Abdomen; CT; 512x512 px

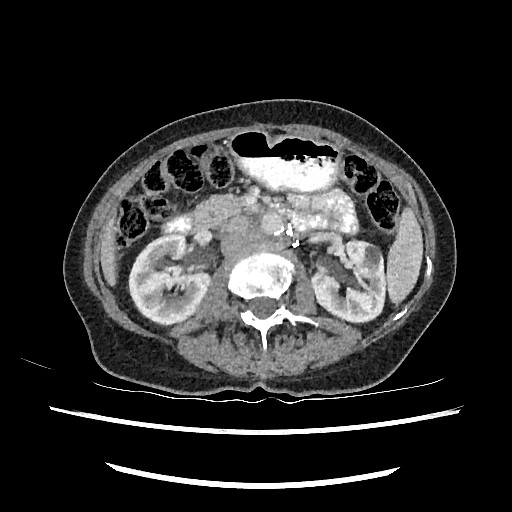
kidney:
  - x1=312 y1=242 x2=384 y2=321
  - x1=129 y1=235 x2=209 y2=323
liver:
  - x1=101 y1=222 x2=115 y2=283